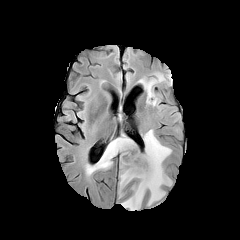
FLAIR MR image.
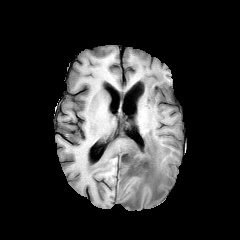
T1-weighted magnetic resonance.
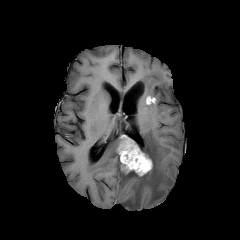
Same slice, post-contrast T1-weighted MR.
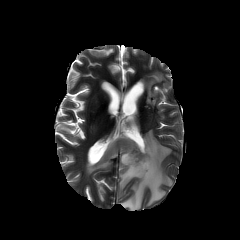
T2-weighted MRI.
Brain, Image size 240x240
2 non-enhancing tumor core regions appear at (left=122, top=160, right=153, bottom=179), (left=130, top=139, right=143, bottom=155). The enhancing tumor is at (left=118, top=135, right=151, bottom=175). 3 edema regions appear at (left=143, top=73, right=164, bottom=105), (left=119, top=129, right=171, bottom=210), (left=86, top=137, right=121, bottom=173).